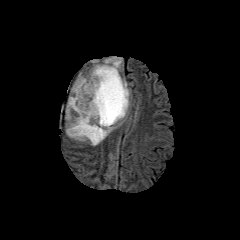
FLAIR MRI.
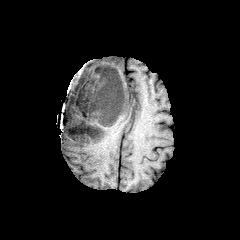
T1-weighted MR.
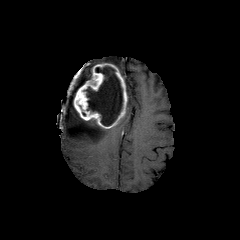
Same slice, post-contrast T1-weighted magnetic resonance.
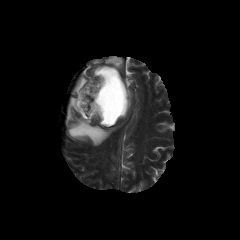
T2-weighted magnetic resonance of the same slice.
Brain.
Enhancing tumor — x1=73 y1=62 x2=128 y2=128.
Non-enhancing tumor core — x1=86 y1=67 x2=123 y2=126.
Edema — x1=65 y1=59 x2=115 y2=146, x1=119 y1=77 x2=133 y2=120, x1=102 y1=56 x2=123 y2=71.